Brain
FLAIR MR image.
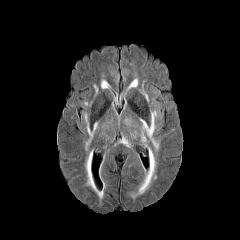
T1-weighted MR.
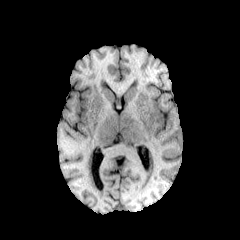
Post-contrast T1-weighted MRI.
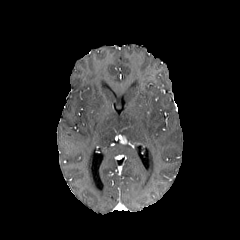
T2-weighted magnetic resonance.
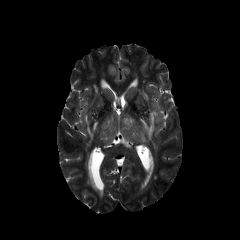
{
  "edema": [
    "<box>101,80,109,89</box>",
    "<box>140,111,158,150</box>",
    "<box>128,78,137,87</box>",
    "<box>85,149,105,200</box>",
    "<box>132,148,157,198</box>",
    "<box>85,113,97,149</box>"
  ]
}